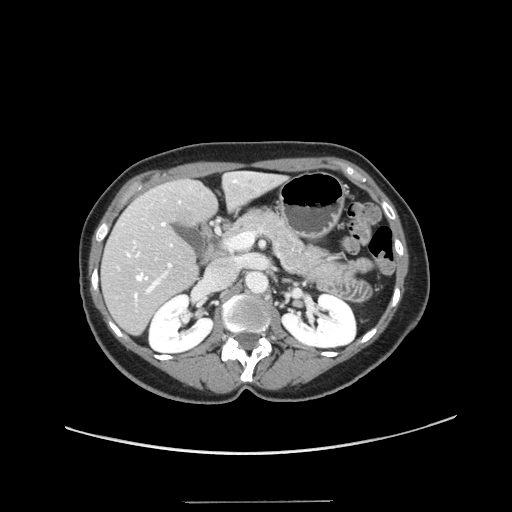 Abdomen | CT slice | 512x512
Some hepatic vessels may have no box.
9 hepatic vessel regions appear at 126,251,130,255; 146,278,159,292; 137,273,147,279; 162,222,164,224; 134,241,136,247; 168,263,171,266; 135,293,137,297; 231,232,249,246; 137,253,138,254.